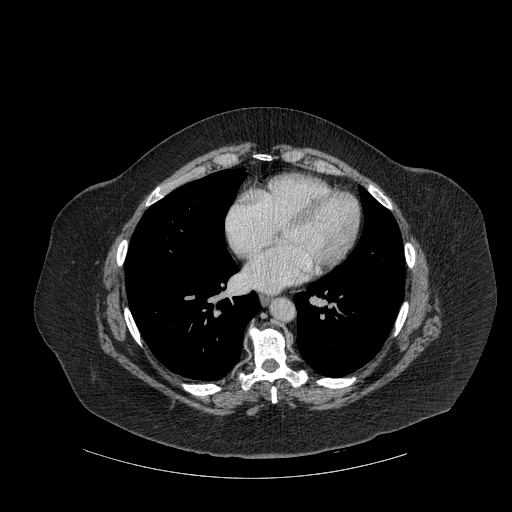

Thorax | CT image

Annotated regions:
- lung: bbox(294, 189, 404, 376); bbox(125, 168, 259, 380)
- bone: bbox(317, 378, 355, 388); bbox(271, 386, 276, 402); bbox(379, 196, 391, 208); bbox(117, 240, 126, 265); bbox(182, 384, 220, 395); bbox(255, 155, 270, 160); bbox(395, 302, 408, 335); bbox(146, 187, 162, 205); bbox(240, 328, 307, 389); bbox(405, 243, 414, 267); bbox(124, 308, 140, 344)